FLAIR MR.
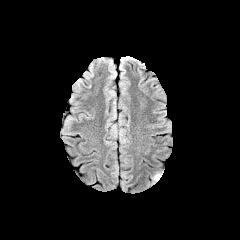
T1-weighted MR image.
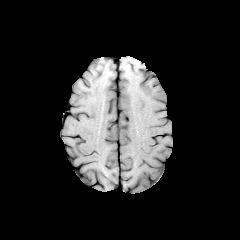
Post-contrast T1-weighted MRI.
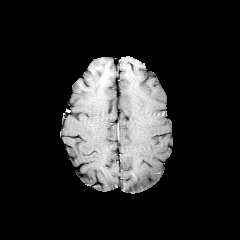
T2-weighted MRI.
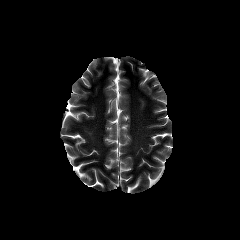
Edema at x1=151, y1=170, x2=163, y2=183.